Slice 96/155, Field of view 240x240 mm
FLAIR magnetic resonance.
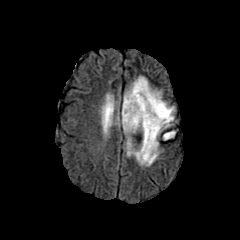
T1-weighted MR image.
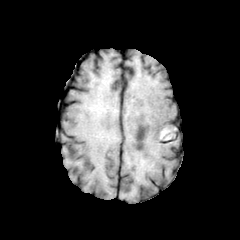
Post-contrast T1-weighted MRI.
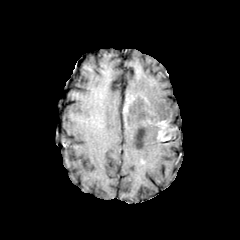
T2-weighted magnetic resonance.
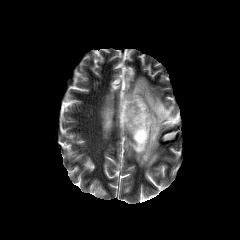
2 edema regions are located at (119,77,177,165), (103,98,113,127). 2 non-enhancing tumor core regions are located at (138,113,155,148), (121,93,140,127). 2 enhancing tumor regions are bounded by (124,97,131,113), (156,120,167,134).